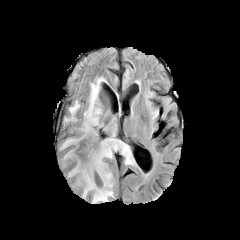
FLAIR magnetic resonance.
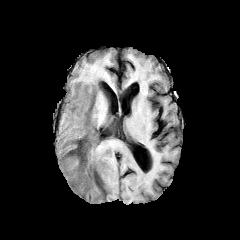
T1-weighted MR of the same slice.
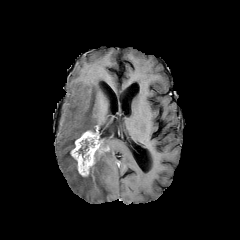
Same slice, post-contrast T1-weighted MR image.
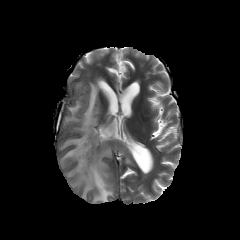
T2-weighted magnetic resonance.
Brain
• enhancing tumor: 70,126,102,176
• edema: 60,77,105,149; 64,110,127,203
• non-enhancing tumor core: 77,139,100,161